CT scan slice

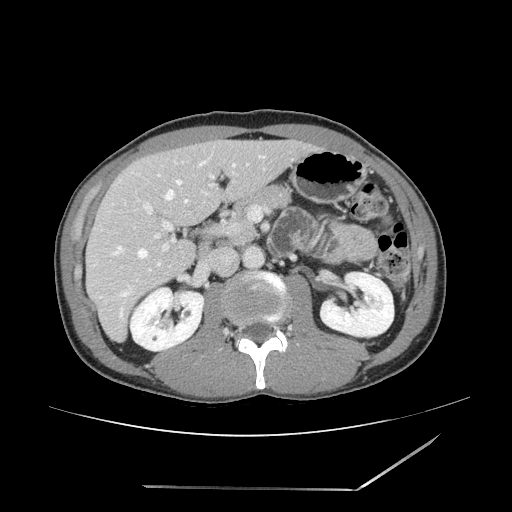
pancreas:
  - (left=234, top=185, right=291, bottom=243)